Slice index 119 | CT image

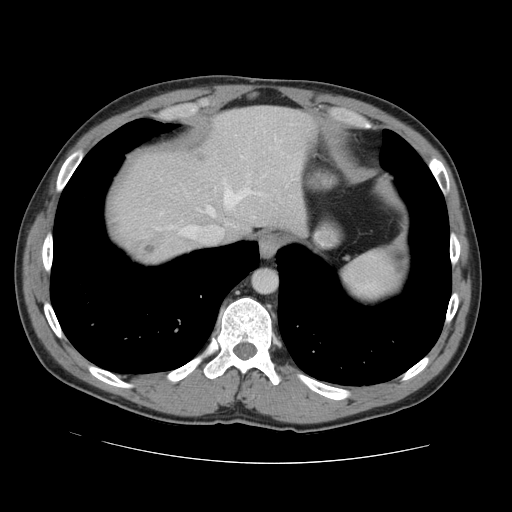
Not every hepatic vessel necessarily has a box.
Liver tumor at <bbox>146, 246, 155, 253</bbox>.
Hepatic vessel at <bbox>204, 207, 214, 216</bbox>, <bbox>223, 179, 225, 184</bbox>, <bbox>240, 155, 242, 157</bbox>, <bbox>159, 212, 162, 215</bbox>, <bbox>180, 226, 192, 234</bbox>, <bbox>225, 222, 229, 224</bbox>, <bbox>223, 189, 262, 208</bbox>, <bbox>197, 209, 201, 211</bbox>.